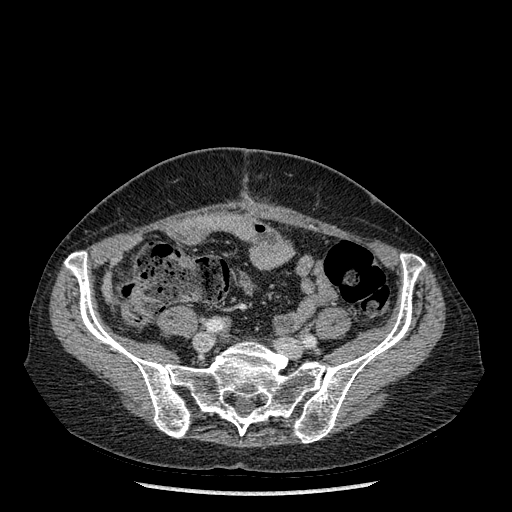

512x512; CT image
The bone is bounded by rect(64, 251, 425, 443).